Slice 90/155, Brain, Field of view 240 mm wide, 1.00 mm slice spacing
FLAIR MR.
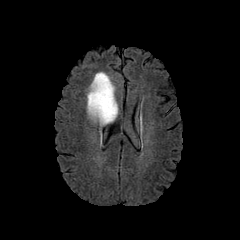
T1-weighted MR.
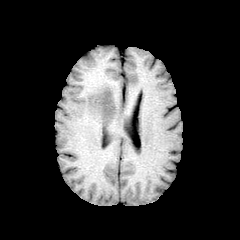
Post-contrast T1-weighted MR image.
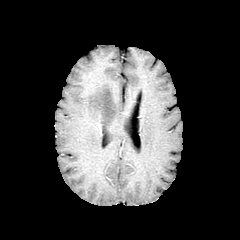
T2-weighted MRI.
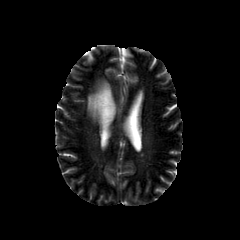
{
  "edema": [
    "(85,72,118,126)"
  ]
}